Lower abdomen, Computed tomography, Field of view 381 mm wide, 1.50 mm slice spacing
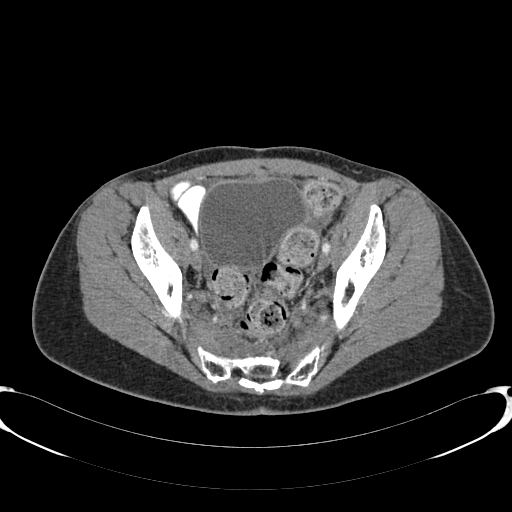
The urinary bladder appears at x1=202, y1=180, x2=304, y2=266.